FLAIR MR.
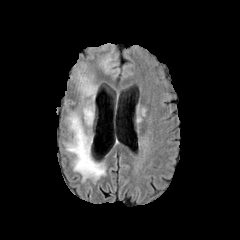
T1-weighted magnetic resonance.
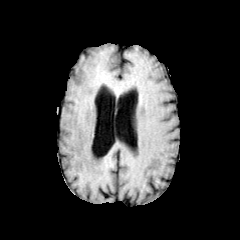
Post-contrast T1-weighted magnetic resonance.
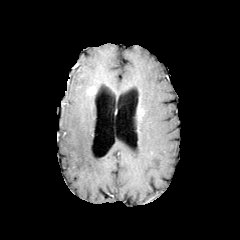
T2-weighted magnetic resonance.
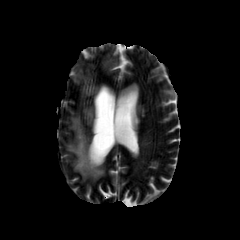
edema: x1=76, y1=71, x2=96, y2=99; x1=65, y1=104, x2=105, y2=181